FLAIR MRI.
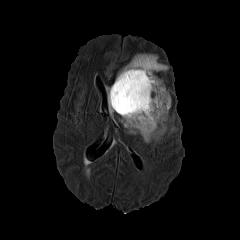
T1-weighted MR image.
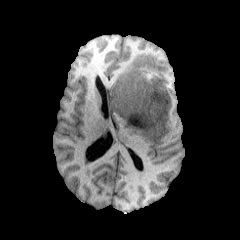
Post-contrast T1-weighted magnetic resonance.
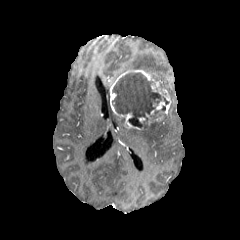
T2-weighted MR.
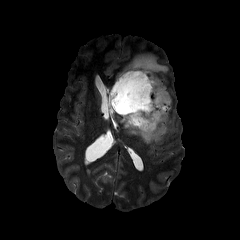
Head, 240x240 px
Edema — (x1=105, y1=85, x2=113, y2=118), (x1=124, y1=112, x2=172, y2=144), (x1=117, y1=53, x2=168, y2=76).
Non-enhancing tumor core — (x1=111, y1=72, x2=165, y2=128).
Enhancing tumor — (x1=109, y1=69, x2=171, y2=129).